CT slice. 512x512 px. Pelvis. 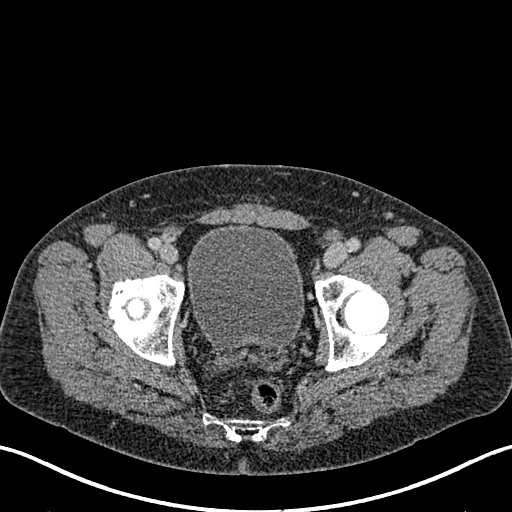 urinary bladder: (187, 223, 303, 346)